Magnetic resonance; Slice 5/31; Hippocampus

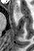

The anterior hippocampus is bounded by x1=16 y1=7 x2=19 y2=12.